Field of view 240x240 mm, Slice 51 of 155, Image size 240x240, Head
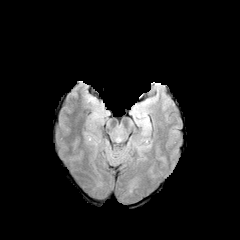
FLAIR MR.
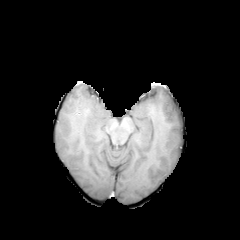
Same slice, T1-weighted magnetic resonance.
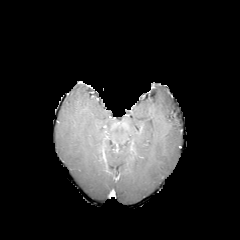
Same slice, post-contrast T1-weighted MR image.
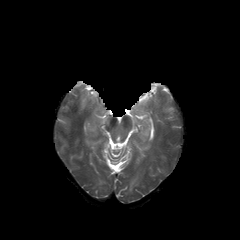
Same slice, T2-weighted MR.
edema: {"x1": 85, "y1": 135, "x2": 104, "y2": 146}, {"x1": 135, "y1": 98, "x2": 151, "y2": 136}, {"x1": 84, "y1": 93, "x2": 105, "y2": 135}